Abdomen, CT image
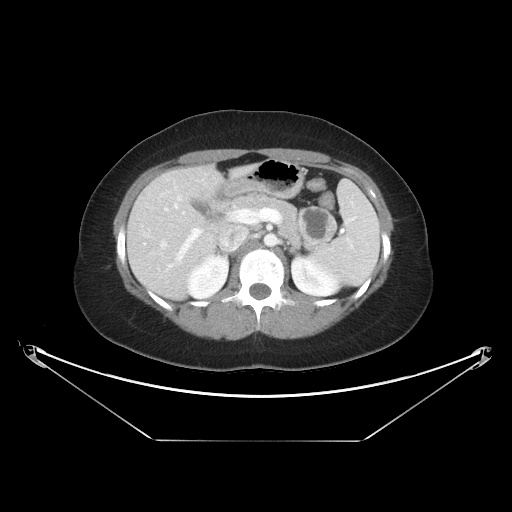 pancreatic_tumor:
  - bbox=[299, 207, 336, 244]
pancreas:
  - bbox=[233, 193, 304, 247]